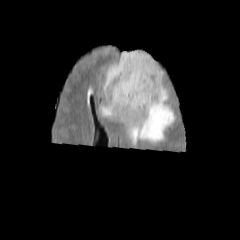
FLAIR magnetic resonance.
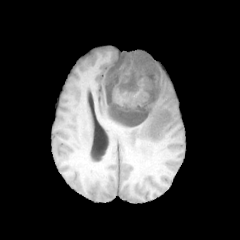
Same slice, T1-weighted magnetic resonance.
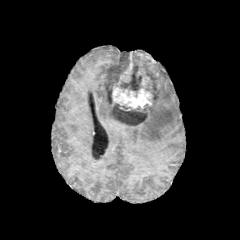
Post-contrast T1-weighted magnetic resonance of the same slice.
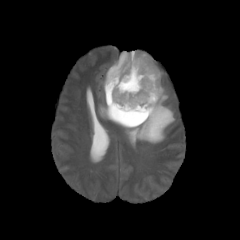
T2-weighted magnetic resonance.
240x240; Brain
<segmentation>
  <edema>x1=99, y1=59, x2=174, y2=148</edema>
  <enhancing_tumor>x1=112, y1=75, x2=153, y2=110; x1=117, y1=52, x2=133, y2=85</enhancing_tumor>
  <non-enhancing_tumor_core>x1=105, y1=52, x2=130, y2=83; x1=104, y1=50, x2=162, y2=125</non-enhancing_tumor_core>
</segmentation>